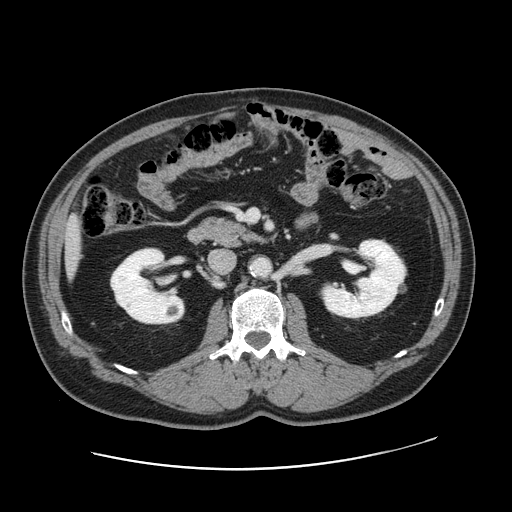

Abdomen. Image size 512x512. CT slice.
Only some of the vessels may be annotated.
hepatic_vessel:
  - [71,218,76,223]